FLAIR MR.
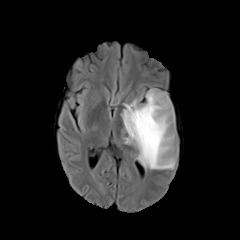
T1-weighted magnetic resonance.
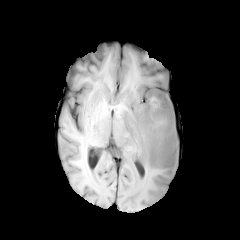
Post-contrast T1-weighted MR.
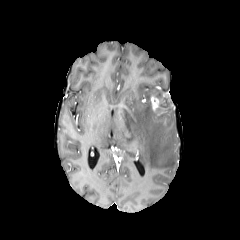
T2-weighted MR image.
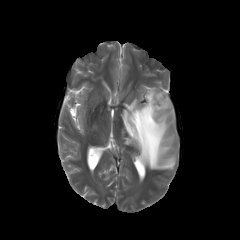
Head
enhancing_tumor:
  - l=151, t=96, r=159, b=110
edema:
  - l=120, t=85, r=178, b=173
non-enhancing_tumor_core:
  - l=148, t=88, r=174, b=116